Head.
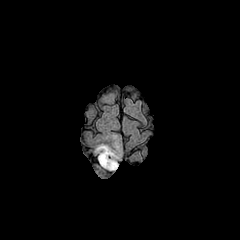
FLAIR MR image.
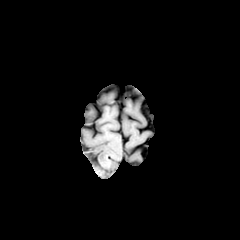
T1-weighted MRI of the same slice.
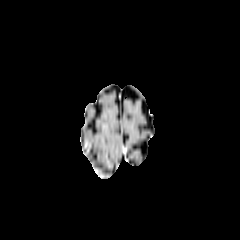
Post-contrast T1-weighted MR image.
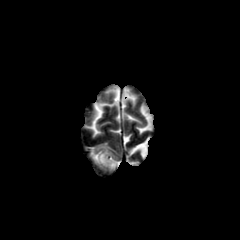
T2-weighted MRI of the same slice.
edema:
  - rect(94, 142, 121, 170)